Head.
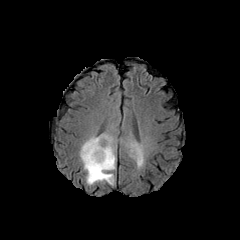
FLAIR MRI.
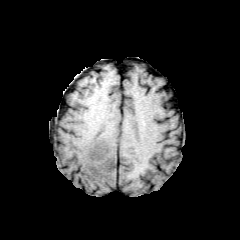
T1-weighted MR.
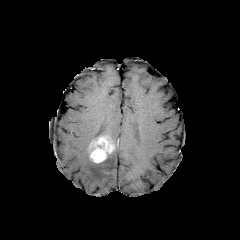
Post-contrast T1-weighted magnetic resonance of the same slice.
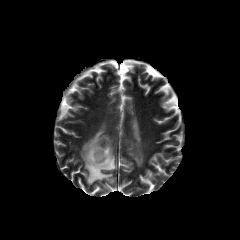
T2-weighted MRI.
Segmented structures:
* enhancing tumor: [x1=88, y1=136, x2=115, y2=163]
* edema: [x1=79, y1=131, x2=117, y2=186], [x1=126, y1=138, x2=144, y2=167]